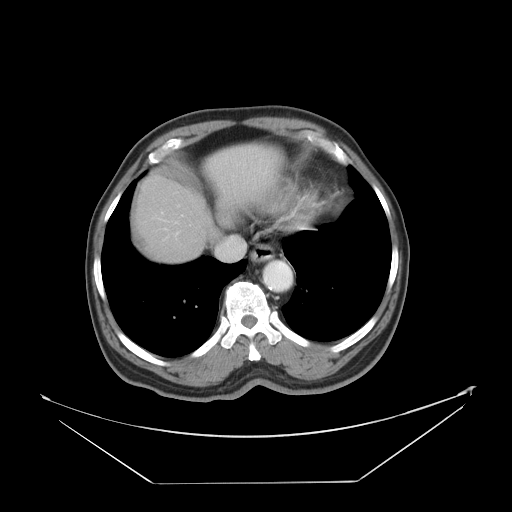

CT. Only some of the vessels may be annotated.
* hepatic vessel: (left=244, top=159, right=245, bottom=166), (left=178, top=205, right=179, bottom=206), (left=175, top=231, right=178, bottom=235)